CT slice, Lower abdomen
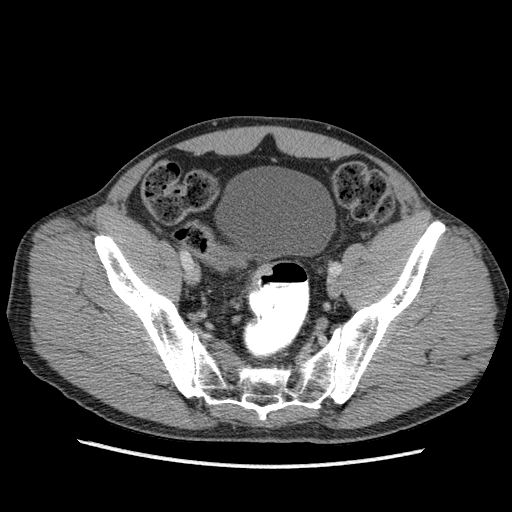 Annotated regions:
- urinary bladder: box(215, 166, 335, 258)